Field of view 240 mm wide, 1.00 mm slice spacing. 240x240. Head.
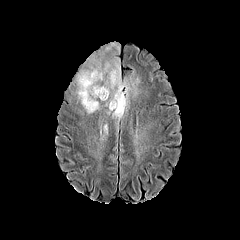
FLAIR magnetic resonance.
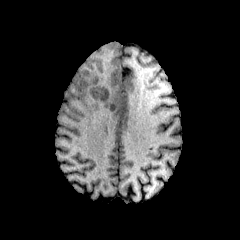
T1-weighted MR.
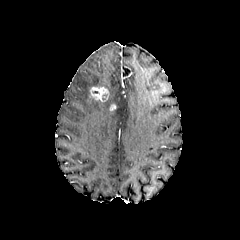
Same slice, post-contrast T1-weighted MRI.
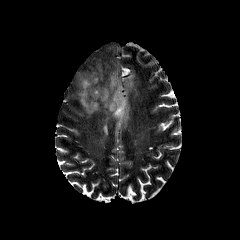
Same slice, T2-weighted MRI.
<segmentation>
  <edema>box=[75, 66, 103, 112]; box=[104, 58, 137, 125]</edema>
  <enhancing_tumor>box=[90, 86, 109, 101]</enhancing_tumor>
</segmentation>